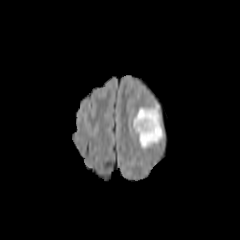
FLAIR MR image.
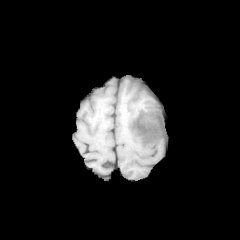
T1-weighted magnetic resonance.
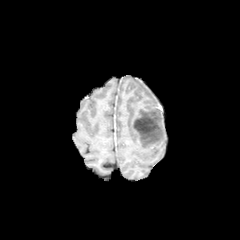
Post-contrast T1-weighted MRI.
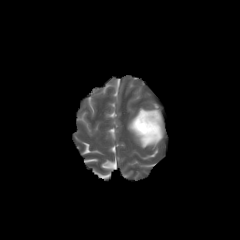
T2-weighted MR image.
Head
non-enhancing_tumor_core:
  - 134 117 157 137
edema:
  - 128 107 165 149